FLAIR MR.
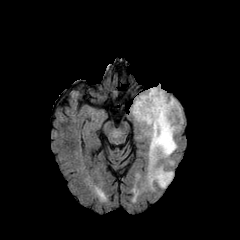
T1-weighted MR image.
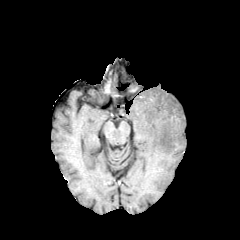
Post-contrast T1-weighted MRI.
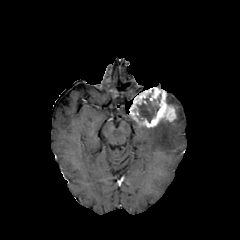
T2-weighted MR.
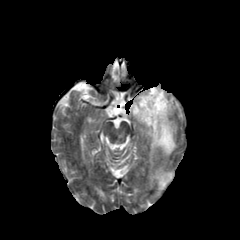
Head.
non-enhancing tumor core: box=[137, 98, 158, 122] | edema: box=[169, 97, 182, 120]; box=[147, 120, 177, 164]; box=[149, 168, 172, 187] | enhancing tumor: box=[129, 87, 175, 128]